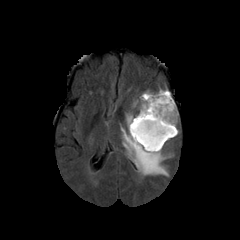
FLAIR MR.
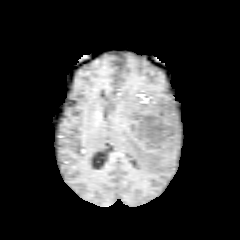
T1-weighted MR image.
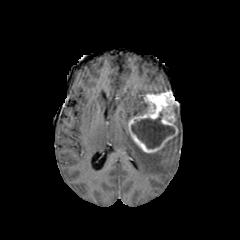
Same slice, post-contrast T1-weighted MRI.
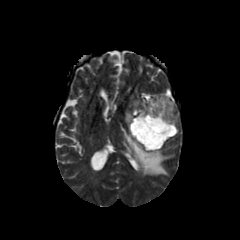
T2-weighted MR image.
240x240 px | Head
Edema = {"x1": 135, "y1": 96, "x2": 146, "y2": 115}, {"x1": 121, "y1": 127, "x2": 171, "y2": 176}.
Enhancing tumor = {"x1": 127, "y1": 89, "x2": 178, "y2": 153}.
Non-enhancing tumor core = {"x1": 131, "y1": 117, "x2": 175, "y2": 148}.